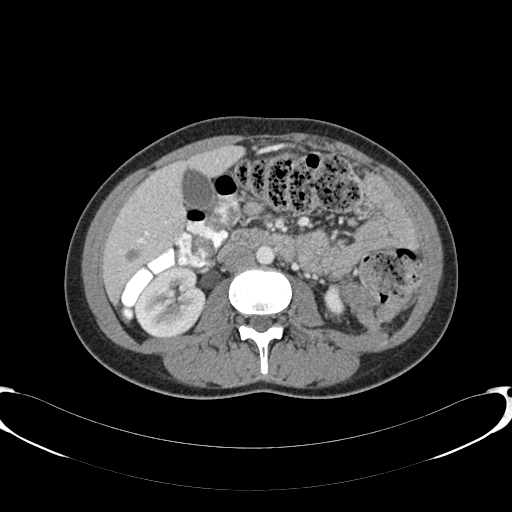

Liver, CT image, Image size 512x512
The liver appears at bbox=[102, 145, 243, 302]. The liver lesion is located at bbox=[127, 250, 137, 260]. 2 kidney regions are located at bbox=[326, 288, 341, 311]; bbox=[135, 268, 204, 336].